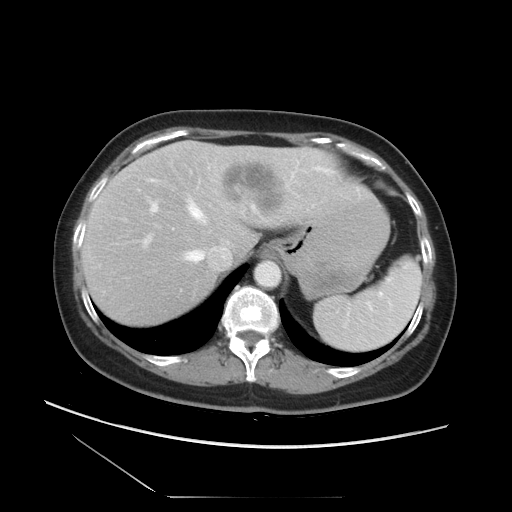

Abdomen, CT scan slice
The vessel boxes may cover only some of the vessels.
Liver tumor: 217,155,290,218.
Hepatic vessel: 150,179,156,181; 188,201,206,223; 144,237,150,245; 210,246,230,265; 186,251,204,261; 150,202,157,211.